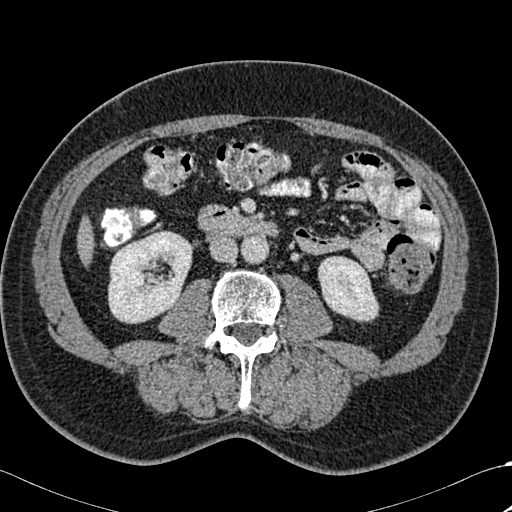 CT slice. Image size 512x512. bone:
  - (205, 271, 280, 408)
kidney:
  - (109, 232, 191, 322)
  - (319, 257, 377, 320)
liver:
  - (78, 226, 93, 255)